Image size 240x240
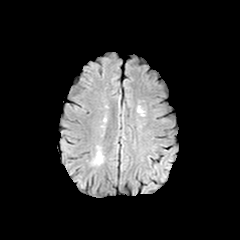
FLAIR MRI.
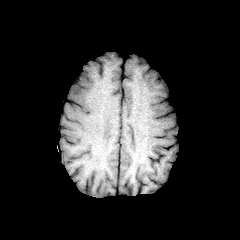
Same slice, T1-weighted magnetic resonance.
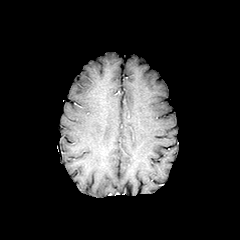
Post-contrast T1-weighted MRI of the same slice.
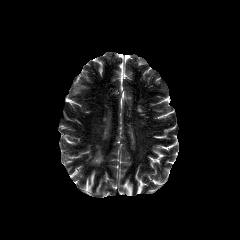
T2-weighted MRI.
The edema is located at (91,153,103,164).